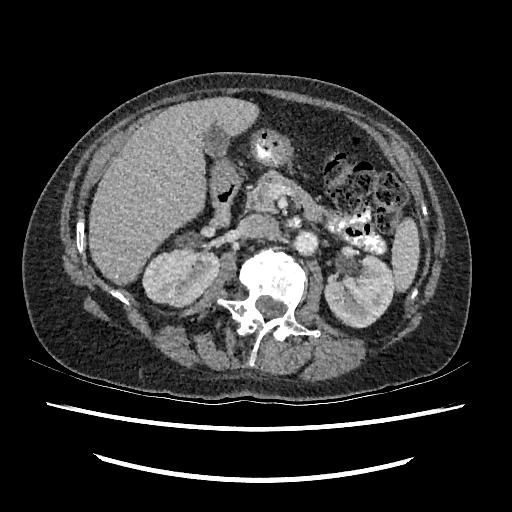
Abdomen. Computed tomography. The liver appears at (left=89, top=97, right=258, bottom=284). 2 kidney regions are located at (left=143, top=250, right=219, bottom=306), (left=325, top=256, right=396, bottom=327).